Slice 47/155, Brain
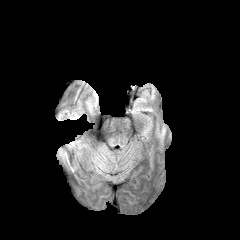
FLAIR MR image.
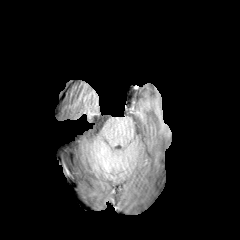
T1-weighted MR of the same slice.
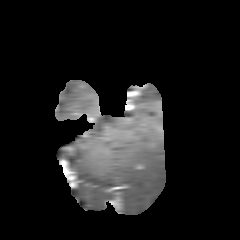
Same slice, post-contrast T1-weighted MR image.
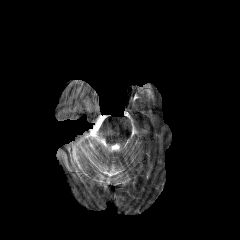
T2-weighted MR image.
Edema: 58, 136, 84, 171; 58, 109, 80, 120.